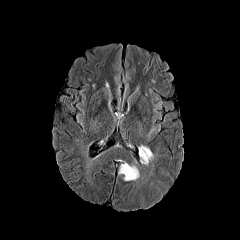
FLAIR MR image.
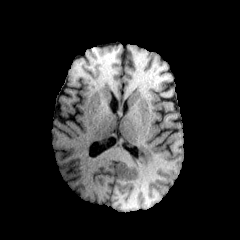
T1-weighted MR.
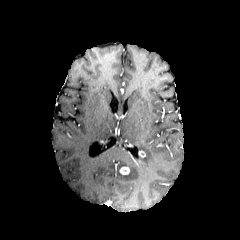
Post-contrast T1-weighted magnetic resonance of the same slice.
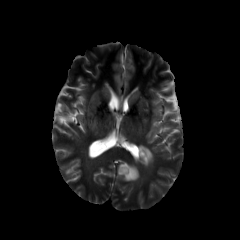
T2-weighted MRI.
Annotated regions:
* edema: 147 128 156 138, 120 162 139 181, 137 145 153 165
* enhancing tumor: 137 149 147 157, 119 167 129 174